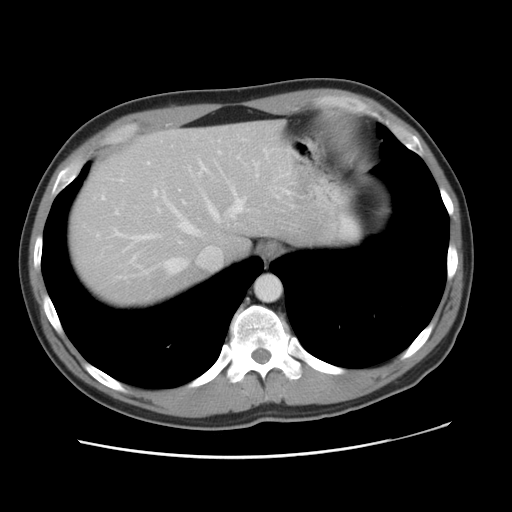

CT scan slice
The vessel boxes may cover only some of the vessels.
The top 15 hepatic vessel regions (of 18) are bounded by <box>120,178,122,180</box>, <box>130,256,135,261</box>, <box>164,197,200,234</box>, <box>284,189,289,193</box>, <box>125,247,128,249</box>, <box>164,258,185,272</box>, <box>113,229,160,243</box>, <box>228,187,243,217</box>, <box>253,162,258,166</box>, <box>101,195,104,199</box>, <box>285,172,288,174</box>, <box>153,189,158,195</box>, <box>199,160,207,172</box>, <box>208,202,218,219</box>, <box>115,210,118,214</box>.